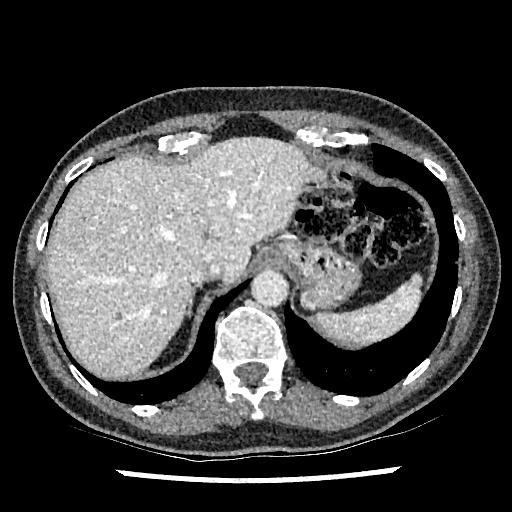
Liver; CT image
Liver = <bbox>48, 137, 313, 377</bbox>.